FLAIR MRI.
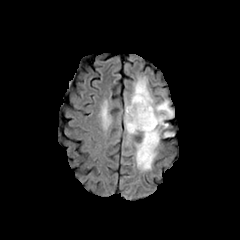
T1-weighted MR.
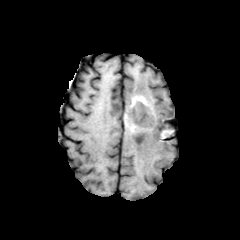
Post-contrast T1-weighted MR.
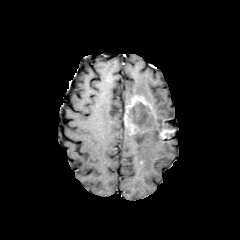
T2-weighted magnetic resonance.
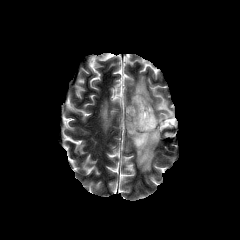
3 edema regions are bounded by box(123, 76, 173, 172); box(164, 125, 173, 137); box(103, 106, 108, 122). 4 non-enhancing tumor core regions are located at box(160, 116, 168, 127); box(158, 129, 168, 137); box(128, 100, 156, 132); box(142, 118, 153, 127). The enhancing tumor is bounded by box(125, 96, 146, 133).